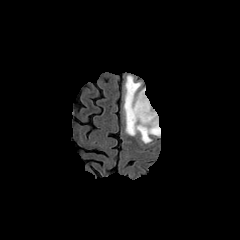
FLAIR MR image.
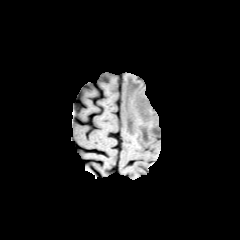
T1-weighted magnetic resonance.
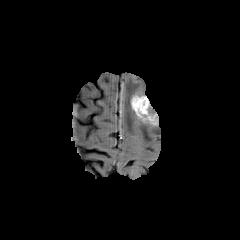
Post-contrast T1-weighted magnetic resonance.
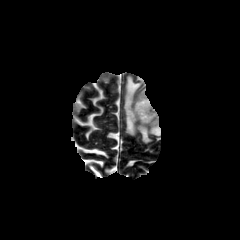
T2-weighted MR image.
Image size 240x240
Non-enhancing tumor core = left=148, top=106, right=156, bottom=115.
Enhancing tumor = left=131, top=95, right=158, bottom=125.
Edema = left=122, top=75, right=160, bottom=144.